CT scan slice. Slice 467 of 707. Abdomen.
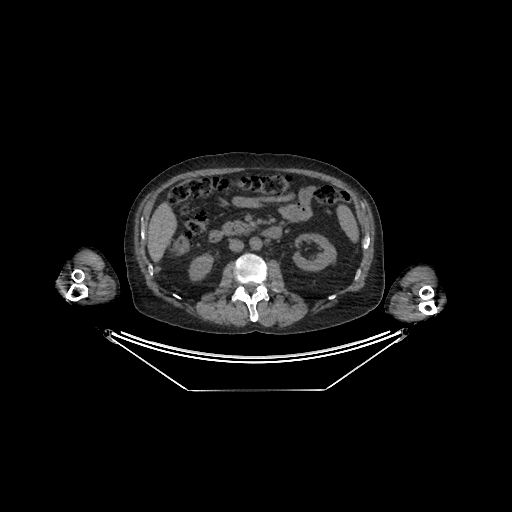 kidney:
  - <box>292,233,336,271</box>
  - <box>188,253,213,280</box>
liver:
  - <box>148,203,176,261</box>